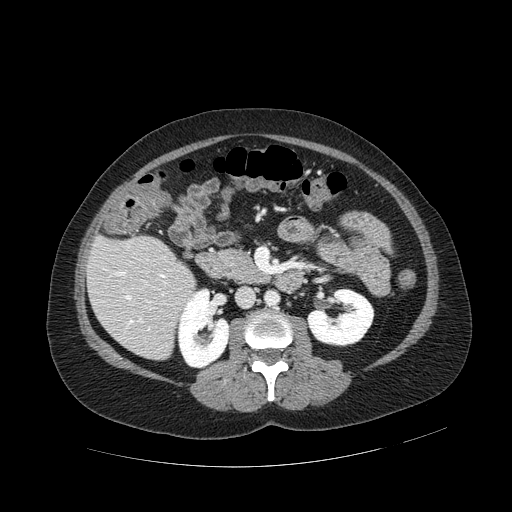
Image size 512x512. CT. Abdomen.
pancreas:
  - (left=223, top=250, right=269, bottom=282)